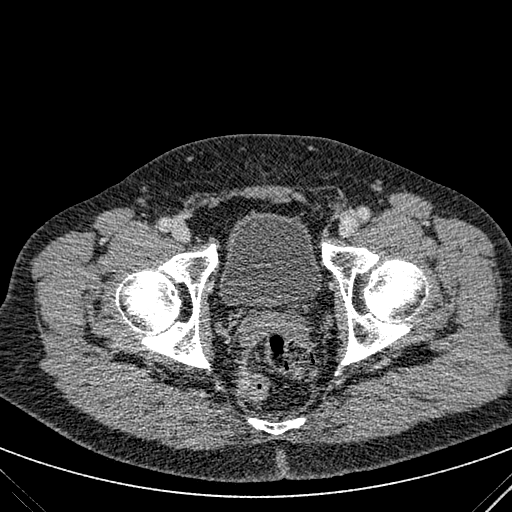 Lower abdomen; CT image
<segmentation>
  <urinary_bladder>(left=218, top=209, right=322, bottom=314)</urinary_bladder>
</segmentation>